Field of view 360x360 mm | Image size 512x512 | Computed tomography
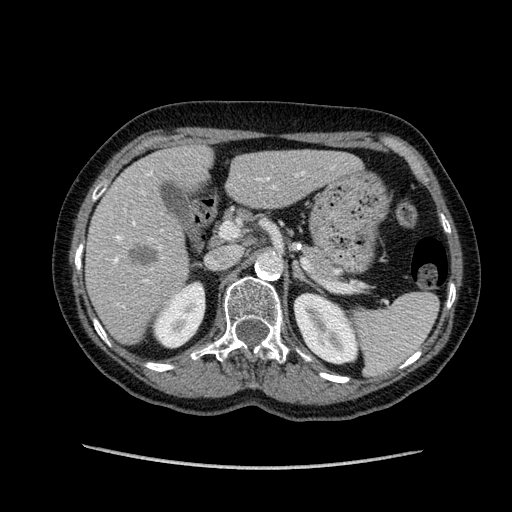

Liver: bounding box {"x1": 226, "y1": 151, "x2": 354, "y2": 206}, {"x1": 86, "y1": 148, "x2": 209, "y2": 338}.
Liver lesion: bounding box {"x1": 125, "y1": 246, "x2": 158, "y2": 265}.
Kidney: bounding box {"x1": 295, "y1": 294, "x2": 356, "y2": 362}, {"x1": 155, "y1": 283, "x2": 204, "y2": 346}.